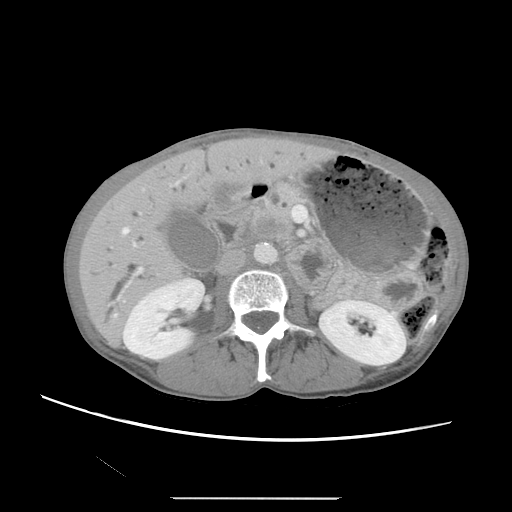
CT. The pancreatic tumor is at region(249, 216, 286, 240). The pancreas is bounded by region(247, 184, 299, 244).